Slice 424 of 630 | CT
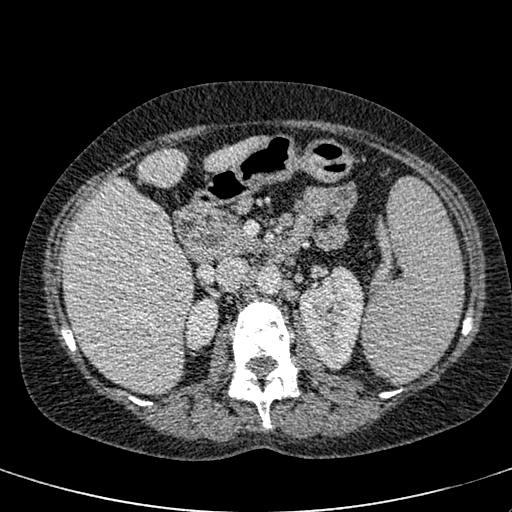 2 kidney regions are located at [186,298,217,345], [300,267,363,368]. 3 liver regions are bounded by [138,149,185,186], [205,136,267,171], [65,179,192,392]. The liver lesion appears at [145,205,167,226].